Slice 95/155; Head
FLAIR MRI.
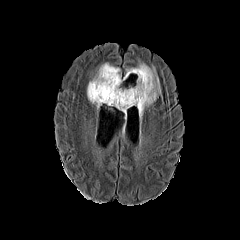
T1-weighted MR image.
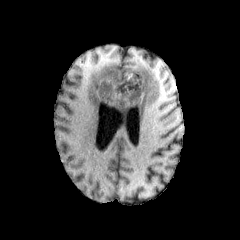
Post-contrast T1-weighted MR.
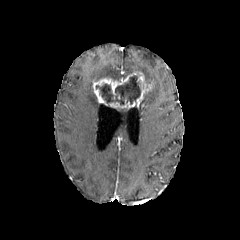
T2-weighted MR.
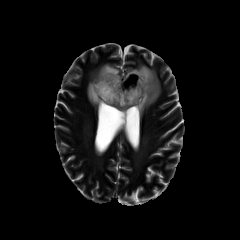
Edema — (87, 63, 121, 114), (125, 63, 161, 118).
Non-enhancing tumor core — (95, 75, 140, 105).
Enhancing tumor — (92, 76, 128, 104), (108, 71, 152, 108).